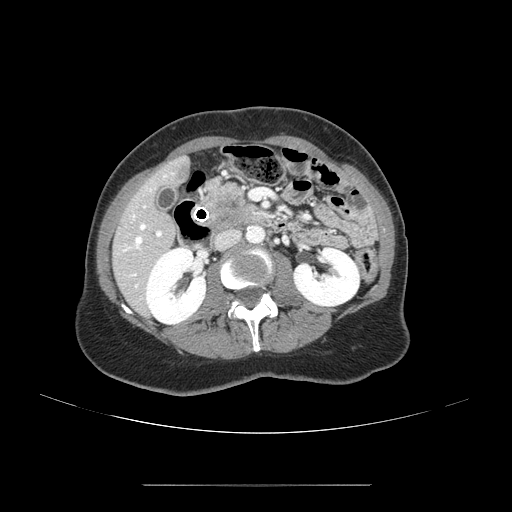

CT image; 512x512 px
Pancreas — [x1=200, y1=179, x2=256, y2=226].
Pancreatic tumor — [x1=210, y1=190, x2=248, y2=230].